Slice 89/155.
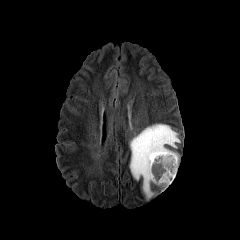
FLAIR MR image.
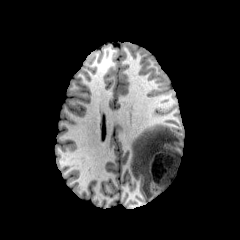
T1-weighted MR.
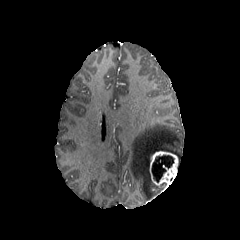
Same slice, post-contrast T1-weighted MR.
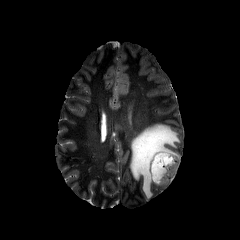
T2-weighted MR image.
<segmentation>
  <edema>129 123 180 200</edema>
  <non-enhancing_tumor_core>151 156 174 183, 152 182 166 192</non-enhancing_tumor_core>
  <enhancing_tumor>149 151 178 189</enhancing_tumor>
</segmentation>